Slice 82/155
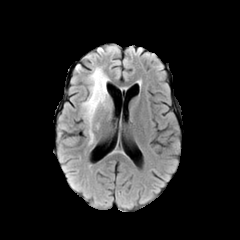
FLAIR MRI.
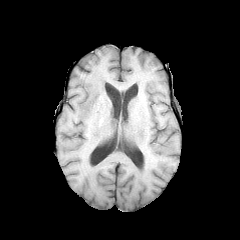
T1-weighted MR image.
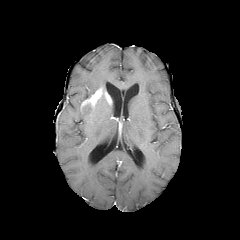
Post-contrast T1-weighted MR of the same slice.
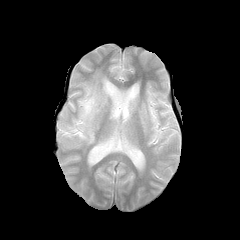
T2-weighted MRI of the same slice.
* enhancing tumor: 81:87:108:108
* edema: 78:67:109:106, 79:95:111:144